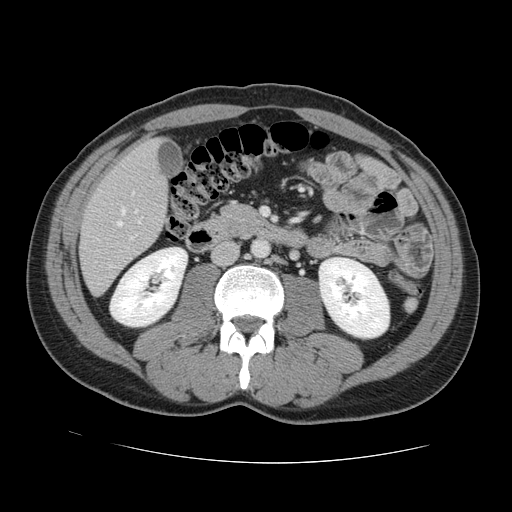

CT; 512x512 px; Abdomen
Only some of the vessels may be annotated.
{
  "hepatic_vessel": [
    "(x1=121, y1=207, x2=124, y2=213)",
    "(x1=117, y1=222, x2=121, y2=225)",
    "(x1=130, y1=234, x2=135, y2=239)",
    "(x1=135, y1=210, x2=136, y2=212)",
    "(x1=109, y1=264, x2=112, y2=267)",
    "(x1=138, y1=218, x2=141, y2=222)",
    "(x1=132, y1=192, x2=133, y2=194)"
  ]
}